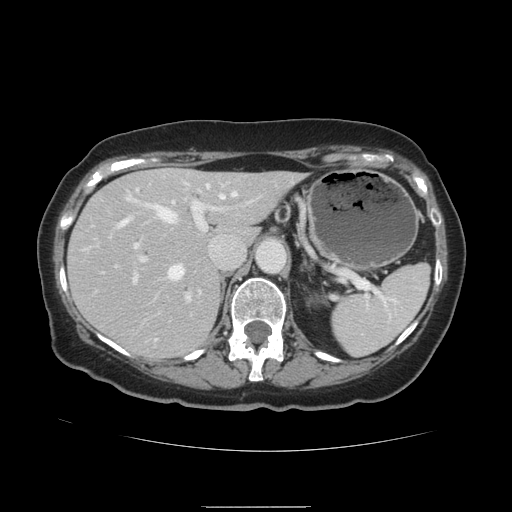
CT scan slice
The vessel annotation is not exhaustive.
The largest 15 hepatic vessel regions (of 17) are bounded by <box>243,202,249,204</box>, <box>132,272,136,284</box>, <box>138,256,144,261</box>, <box>219,194,223,198</box>, <box>124,194,175,221</box>, <box>205,184,208,187</box>, <box>185,197,188,200</box>, <box>134,244,137,248</box>, <box>184,293,189,300</box>, <box>167,265,183,281</box>, <box>232,191,236,195</box>, <box>190,201,224,230</box>, <box>82,249,84,250</box>, <box>183,182,186,186</box>, <box>119,217,130,225</box>.